FLAIR MRI.
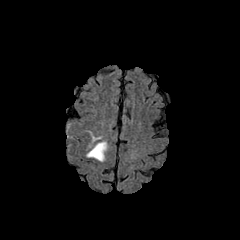
T1-weighted magnetic resonance.
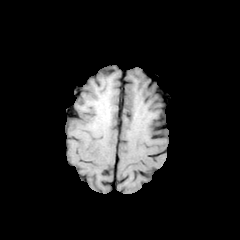
Post-contrast T1-weighted magnetic resonance.
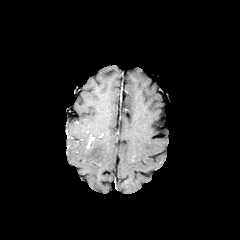
T2-weighted MR image.
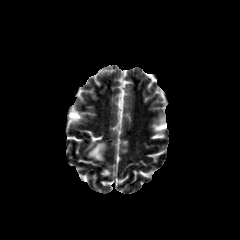
240x240
Edema: bounding box 85:130:108:162.